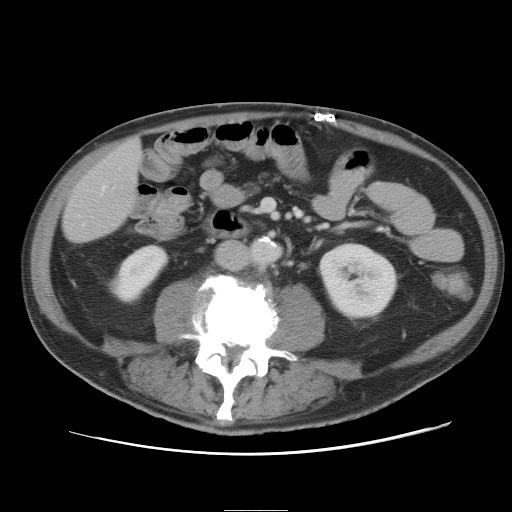
Liver, 512x512, CT scan slice
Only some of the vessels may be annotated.
2 hepatic vessel regions are bounded by 134, 140, 137, 144; 103, 186, 105, 190.